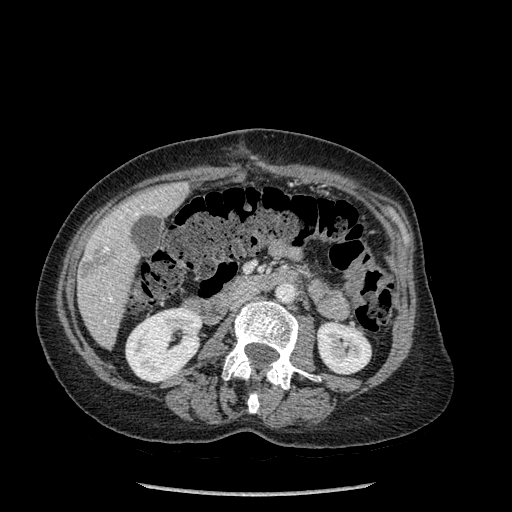

Computed tomography
Bone at bbox=[247, 392, 259, 413]; bbox=[222, 300, 313, 389].
Kidney at bbox=[318, 323, 370, 373]; bbox=[126, 308, 201, 381].
Liver at bbox=[78, 182, 188, 347].
Hepatic lesion at bbox=[81, 251, 113, 276].